Brain
FLAIR MRI.
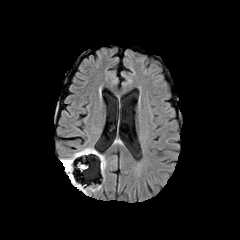
T1-weighted magnetic resonance.
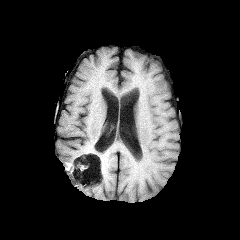
Post-contrast T1-weighted MR image.
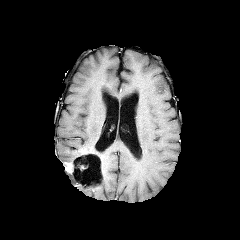
T2-weighted MR.
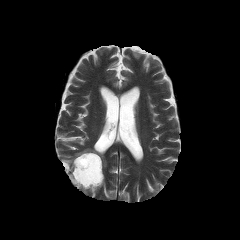
- edema: 62 151 79 182, 100 159 106 173
- enhancing tumor: 77 149 93 155
- non-enhancing tumor core: 73 150 104 179